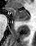 36x46 px. MR image. Annotated regions:
- anterior hippocampus: (5,6,30,21)